Liver; Computed tomography; Slice 34 of 45

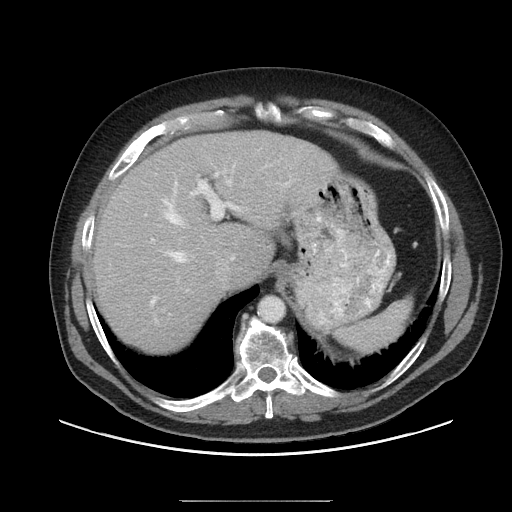

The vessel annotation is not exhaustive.
{
  "hepatic_vessel": [
    "(226, 179, 231, 184)",
    "(150, 239, 153, 242)",
    "(162, 199, 183, 224)",
    "(165, 251, 185, 262)",
    "(215, 173, 218, 175)",
    "(190, 181, 240, 217)",
    "(283, 183, 287, 184)",
    "(151, 296, 157, 304)",
    "(216, 254, 234, 274)"
  ]
}